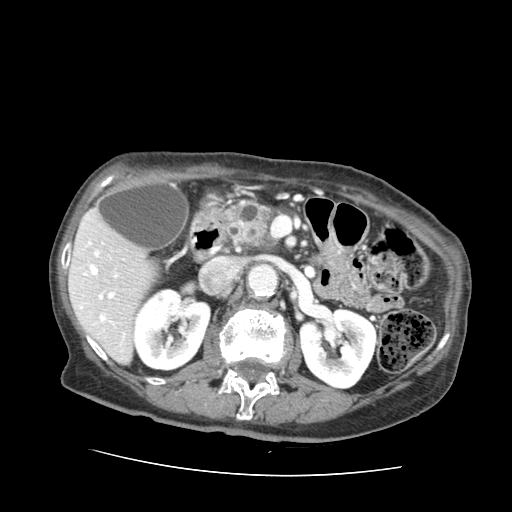 CT

Pancreas at {"x1": 219, "y1": 197, "x2": 277, "y2": 253}.